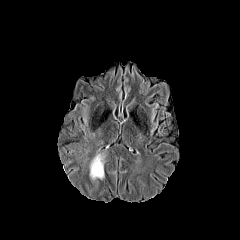
FLAIR magnetic resonance.
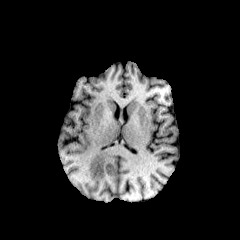
T1-weighted MR image.
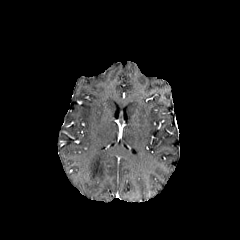
Post-contrast T1-weighted MR image.
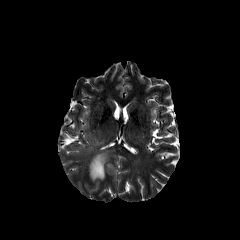
T2-weighted magnetic resonance.
Segmented structures:
- edema: region(89, 152, 107, 182)